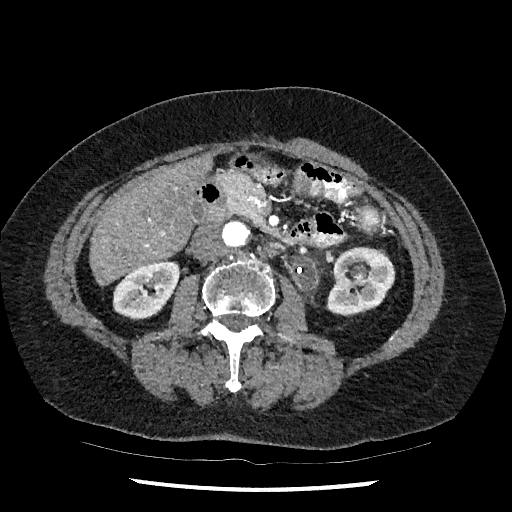

Abdomen, 512x512, CT slice
liver: l=90, t=154, r=212, b=285 | kidney: l=328, t=248, r=394, b=314; l=113, t=262, r=179, b=318